CT; Abdomen; 512x512 px 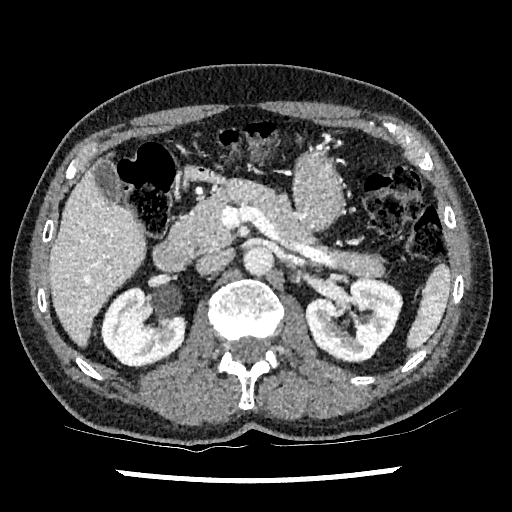
{
  "liver": [
    "rect(49, 159, 145, 346)"
  ],
  "kidney": [
    "rect(102, 289, 183, 365)",
    "rect(306, 280, 401, 360)"
  ]
}